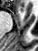
Image size 38x51, MRI slice
{"anterior_hippocampus": ["rect(19, 7, 23, 11)"]}